FLAIR MR.
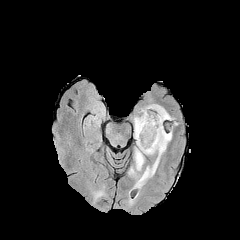
T1-weighted MR.
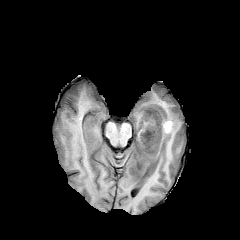
Post-contrast T1-weighted MR.
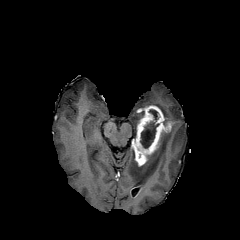
T2-weighted magnetic resonance.
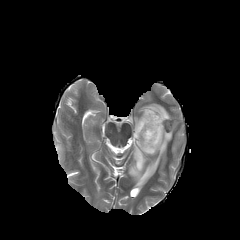
enhancing_tumor:
  - l=131, t=106, r=171, b=166
edema:
  - l=133, t=116, r=139, b=137
  - l=141, t=104, r=174, b=120
  - l=128, t=130, r=172, b=188
non-enhancing_tumor_core:
  - l=140, t=109, r=159, b=148